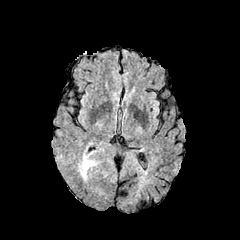
FLAIR magnetic resonance.
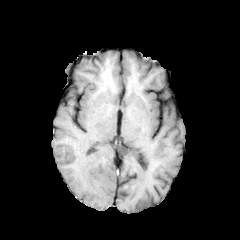
T1-weighted MRI.
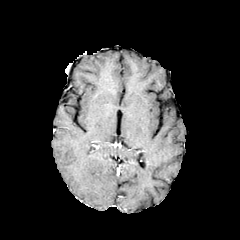
Post-contrast T1-weighted MR image of the same slice.
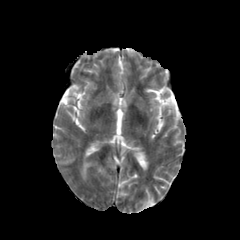
T2-weighted MR image of the same slice.
240x240.
Edema: bounding box x1=81, y1=158, x2=94, y2=178.